Abdomen | Computed tomography | Slice index 333 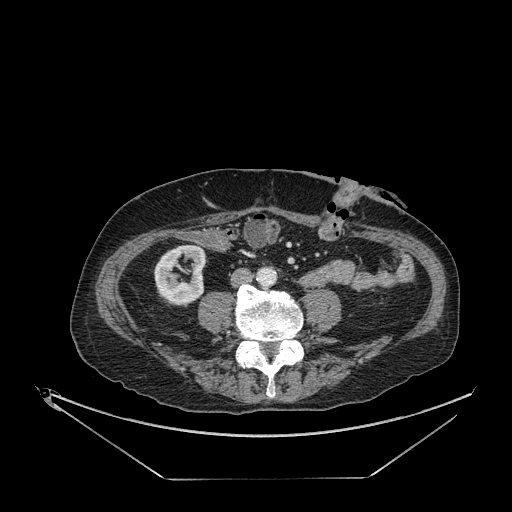
Kidney = [155, 245, 205, 304].